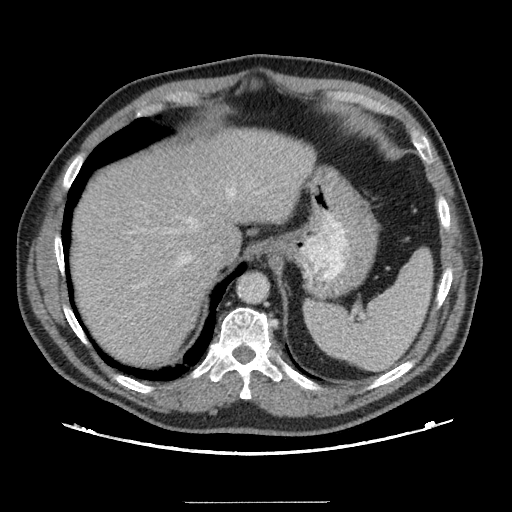 512x512 px. Abdomen. Computed tomography.
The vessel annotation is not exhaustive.
3 hepatic vessel regions appear at (183,217,198,230), (227,188,234,195), (178,252,192,263).